FLAIR MR image.
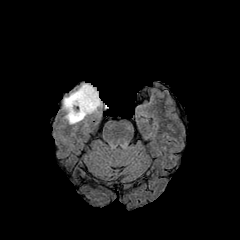
T1-weighted MR.
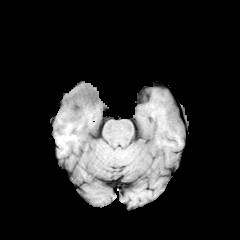
Post-contrast T1-weighted MRI.
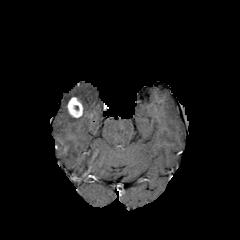
T2-weighted MR.
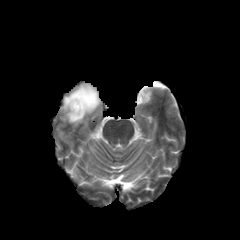
Head, 240x240 px
The edema is bounded by (62, 83, 102, 124). The enhancing tumor is at (67, 97, 83, 118).